MRI slice. Image width 33 mm. Slice index 30. Medial temporal lobe. 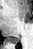
posterior_hippocampus:
  - bbox=[7, 37, 19, 43]